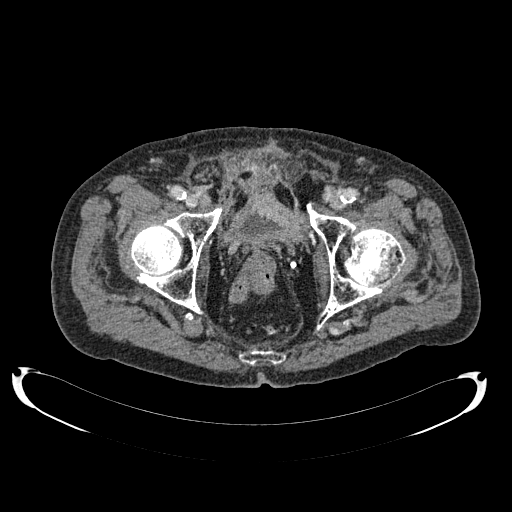 CT image

The urinary bladder appears at [x1=240, y1=214, x2=280, y2=236].